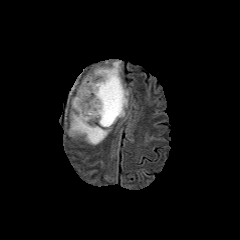
FLAIR MRI.
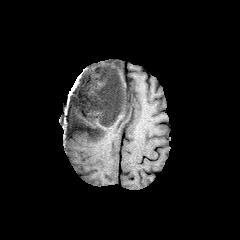
T1-weighted MR.
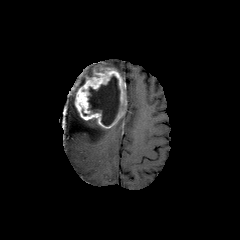
Post-contrast T1-weighted MR image of the same slice.
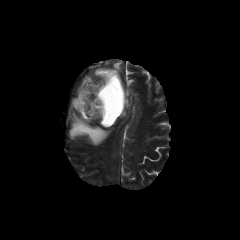
T2-weighted magnetic resonance.
Brain
Findings:
- enhancing tumor: (left=73, top=63, right=128, bottom=128)
- non-enhancing tumor core: (left=88, top=76, right=120, bottom=125)
- edema: (left=68, top=98, right=111, bottom=145), (left=109, top=60, right=121, bottom=76), (left=121, top=86, right=133, bottom=118)